FLAIR MR.
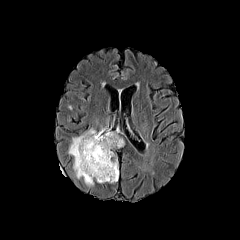
T1-weighted magnetic resonance.
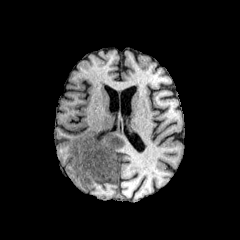
Post-contrast T1-weighted magnetic resonance.
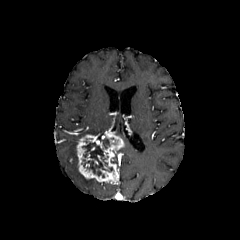
T2-weighted magnetic resonance.
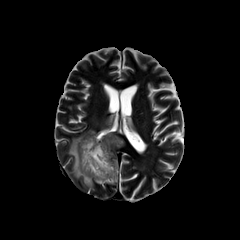
Image size 240x240, Head
Non-enhancing tumor core: bbox(82, 141, 113, 177); bbox(100, 137, 110, 149).
Edema: bbox(67, 129, 97, 187).
Enhancing tumor: bbox(77, 131, 124, 184).